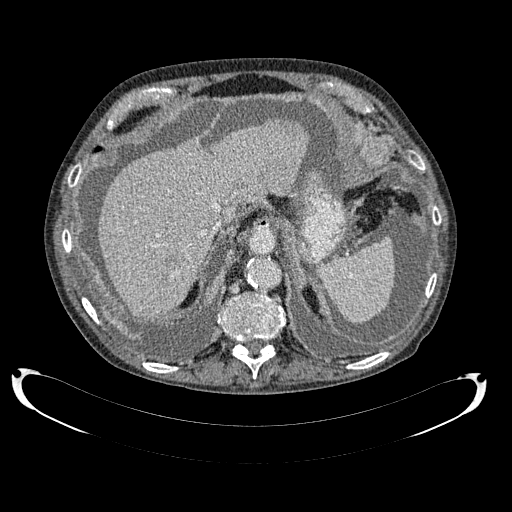
512x512 px; CT image
• liver: bbox(98, 117, 308, 321)